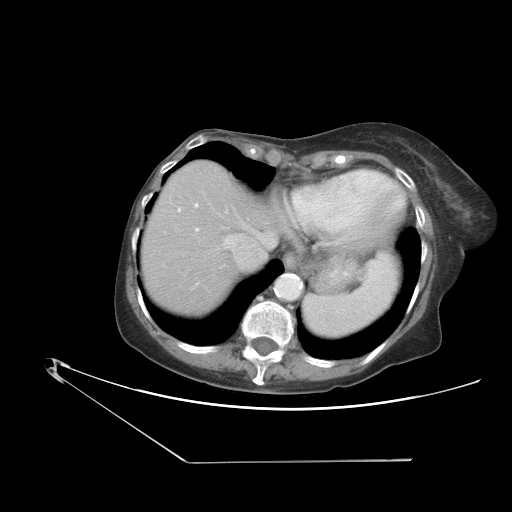
512x512 px | CT slice | Abdomen
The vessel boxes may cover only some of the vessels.
hepatic vessel: <bbox>241, 224, 275, 247</bbox>, <bbox>195, 204, 197, 206</bbox>, <bbox>196, 228, 198, 230</bbox>, <bbox>178, 208, 180, 211</bbox>, <bbox>222, 234, 264, 266</bbox>